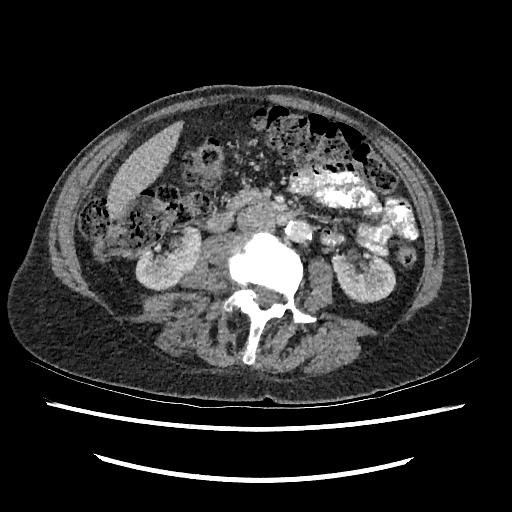 CT scan slice
Kidney: bounding box (x1=332, y1=255, x2=394, y2=301), (x1=136, y1=236, x2=200, y2=289).
Liver: bounding box (x1=108, y1=121, x2=182, y2=215).